FLAIR MR.
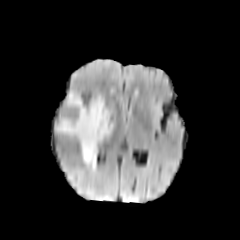
T1-weighted MR.
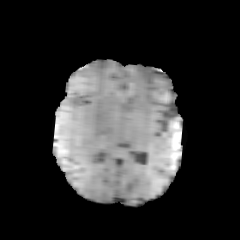
Post-contrast T1-weighted MR image.
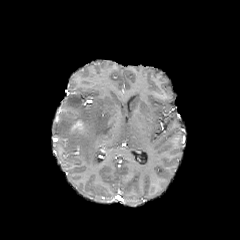
T2-weighted MRI.
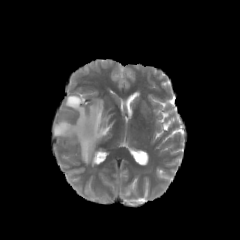
edema:
  - <box>55,92,114,167</box>
enhancing_tumor:
  - <box>69,119,83,133</box>